Slice index 63 | CT | Abdomen | 512x512 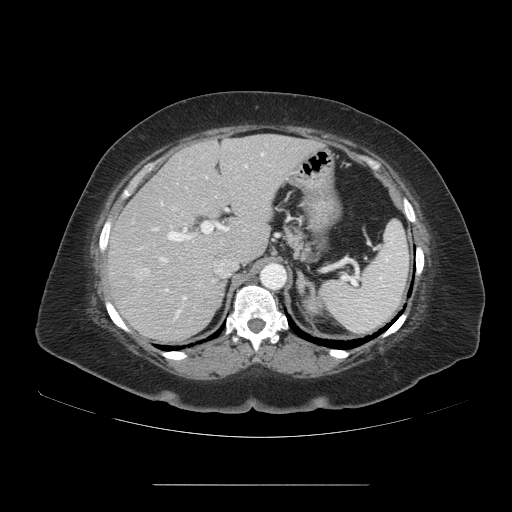
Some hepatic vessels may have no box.
Annotated regions:
• liver tumor: x1=136, y1=265, x2=149, y2=279
• hepatic vessel: x1=160, y1=258, x2=165, y2=261; x1=244, y1=165, x2=245, y2=166; x1=161, y1=201, x2=162, y2=205; x1=181, y1=297, x2=185, y2=300; x1=176, y1=310, x2=179, y2=315; x1=167, y1=226, x2=193, y2=241; x1=213, y1=259, x2=236, y2=277; x1=201, y1=221, x2=229, y2=234; x1=152, y1=228, x2=158, y2=230